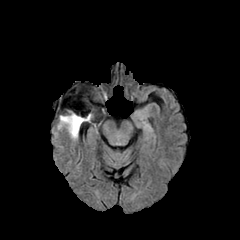
FLAIR MR image.
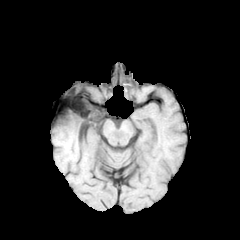
T1-weighted MR image of the same slice.
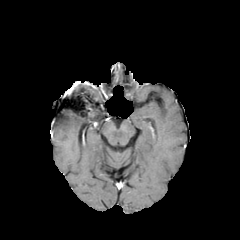
Post-contrast T1-weighted MR of the same slice.
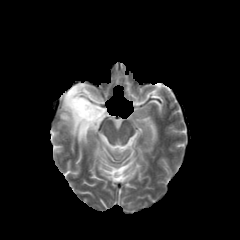
T2-weighted MR.
Head
3 non-enhancing tumor core regions are located at [60, 114, 69, 121], [72, 113, 91, 129], [64, 93, 84, 111]. The edema lies within [57, 110, 92, 140].